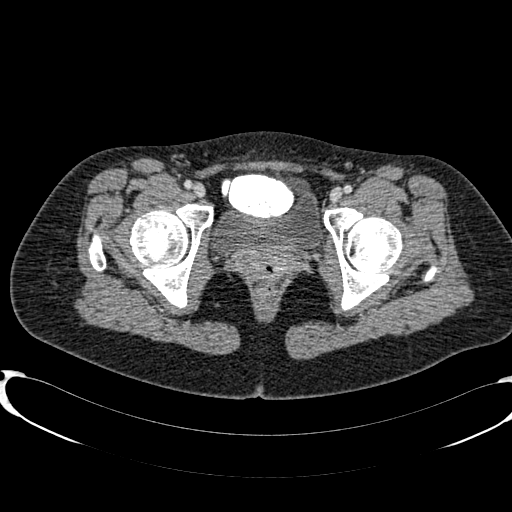 CT | Pelvis

Urinary bladder — [217,192,322,256].